Field of view 240x240 mm; 240x240 px
FLAIR MR image.
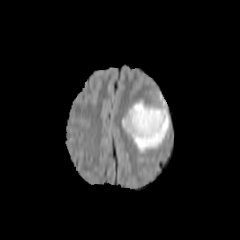
T1-weighted MR.
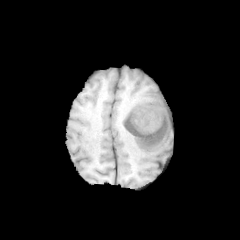
Post-contrast T1-weighted MR.
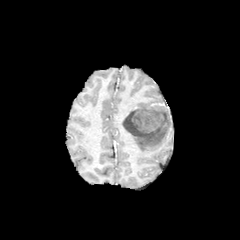
T2-weighted MRI.
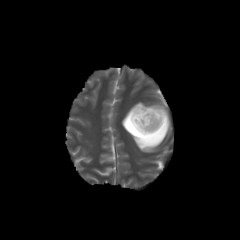
The non-enhancing tumor core is bounded by x1=124 y1=104 x2=167 y2=137. The edema is bounded by x1=122 y1=99 x2=172 y2=152.